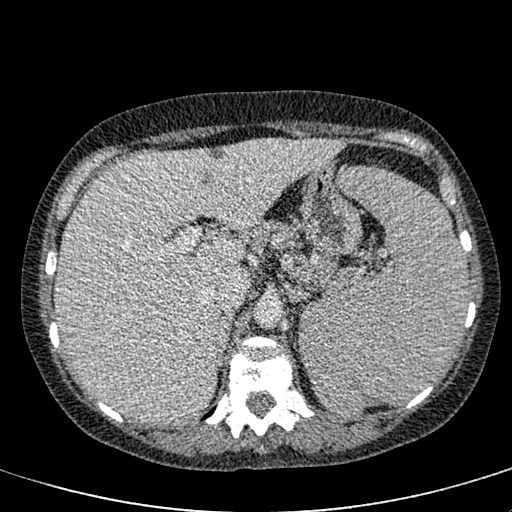 Computed tomography
The liver is at box(57, 139, 344, 422).